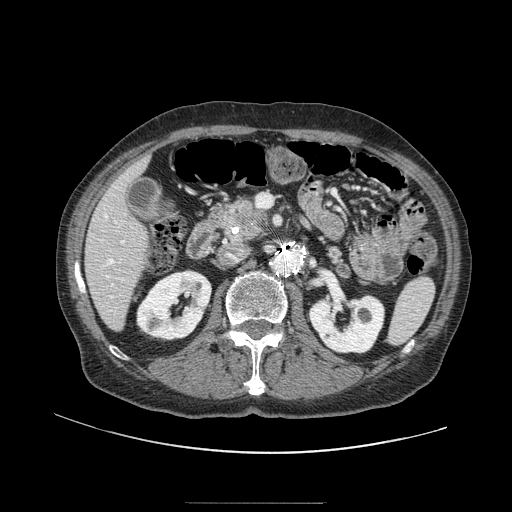

CT slice. 2 pancreas regions are located at box=[327, 246, 350, 276]; box=[215, 198, 270, 241]. The pancreatic tumor appears at box=[235, 209, 263, 222].